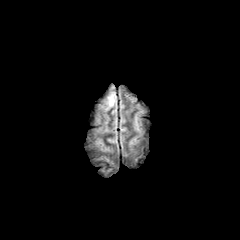
FLAIR MRI.
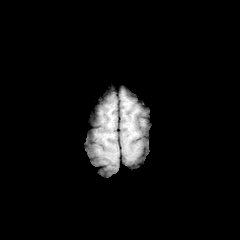
T1-weighted MR of the same slice.
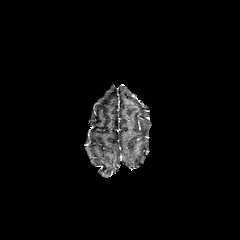
Same slice, post-contrast T1-weighted magnetic resonance.
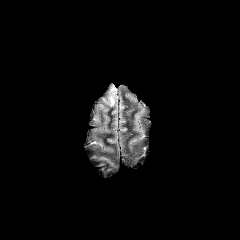
Same slice, T2-weighted magnetic resonance.
Edema = l=107, t=90, r=116, b=105.